CT image. Slice 489 of 647. 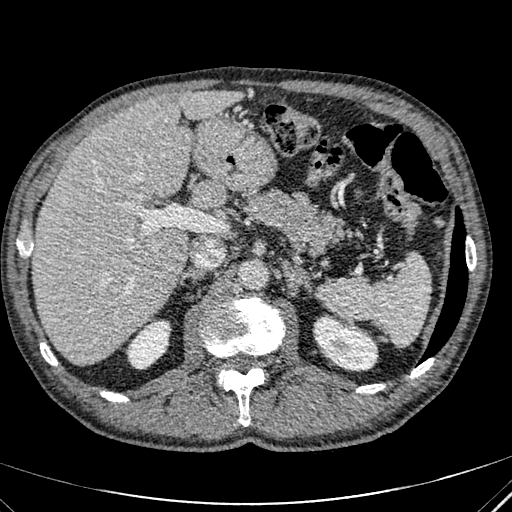 2 liver regions are bounded by {"x1": 192, "y1": 181, "x2": 224, "y2": 207}, {"x1": 32, "y1": 91, "x2": 244, "y2": 363}. The liver lesion is bounded by {"x1": 157, "y1": 94, "x2": 180, "y2": 106}. 2 kidney regions are bounded by {"x1": 128, "y1": 322, "x2": 168, "y2": 367}, {"x1": 315, "y1": 318, "x2": 376, "y2": 369}.